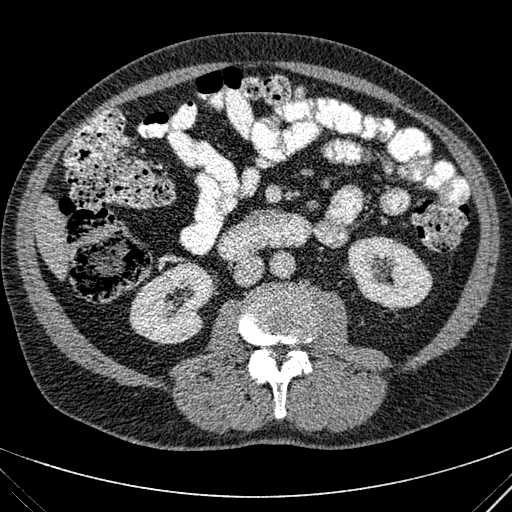 CT

Liver — (36, 194, 64, 280).
Kidney — (348, 236, 431, 308), (130, 262, 213, 343).